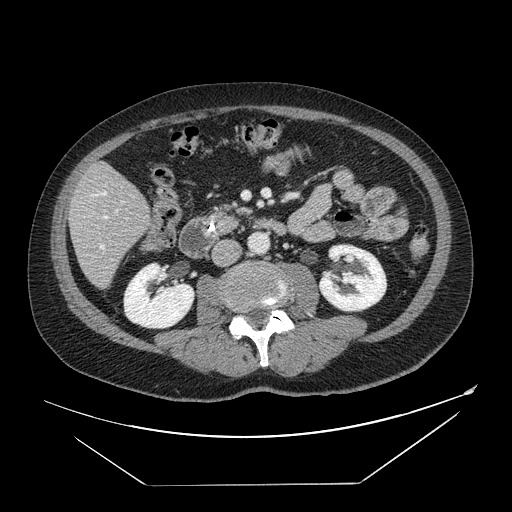
Computed tomography
<segmentation>
  <pancreas>region(206, 205, 248, 234)</pancreas>
</segmentation>